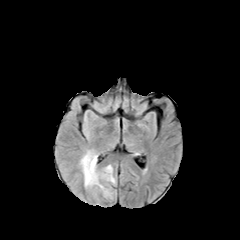
FLAIR MR.
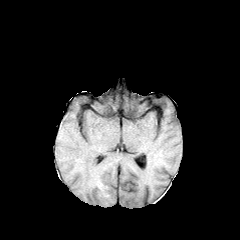
T1-weighted MRI.
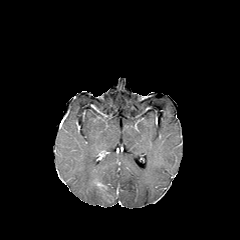
Post-contrast T1-weighted MRI of the same slice.
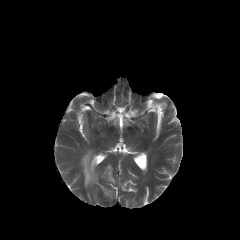
T2-weighted magnetic resonance.
Findings:
* edema: bbox=[103, 165, 114, 183]; bbox=[80, 151, 109, 195]